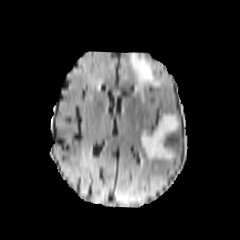
FLAIR MR.
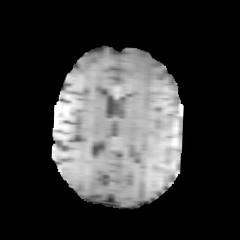
T1-weighted magnetic resonance of the same slice.
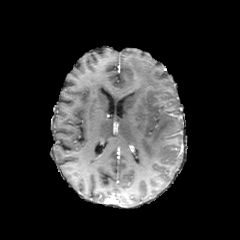
Same slice, post-contrast T1-weighted MR image.
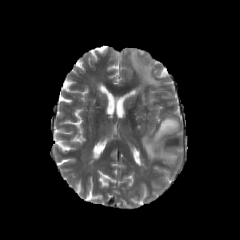
T2-weighted MR image of the same slice.
240x240. Brain.
Annotated regions:
- edema: box=[141, 115, 182, 161]; box=[129, 51, 162, 100]